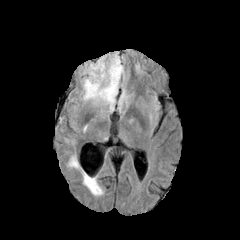
FLAIR MRI.
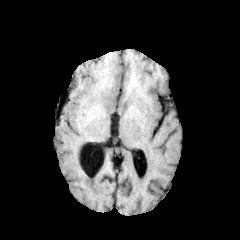
T1-weighted magnetic resonance of the same slice.
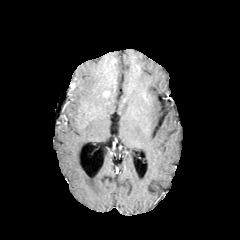
Post-contrast T1-weighted magnetic resonance.
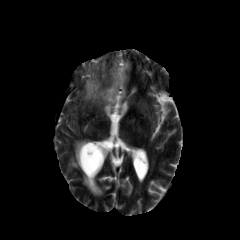
T2-weighted magnetic resonance.
Findings:
- edema: <box>67,150,104,196</box>, <box>83,54,126,112</box>